Abdomen, CT slice

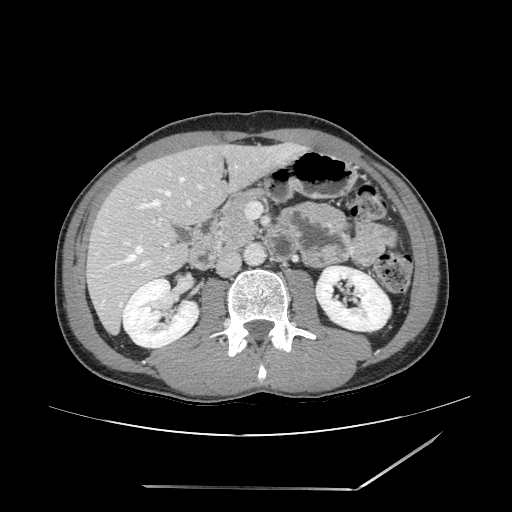
pancreas:
  - 212,188,265,253